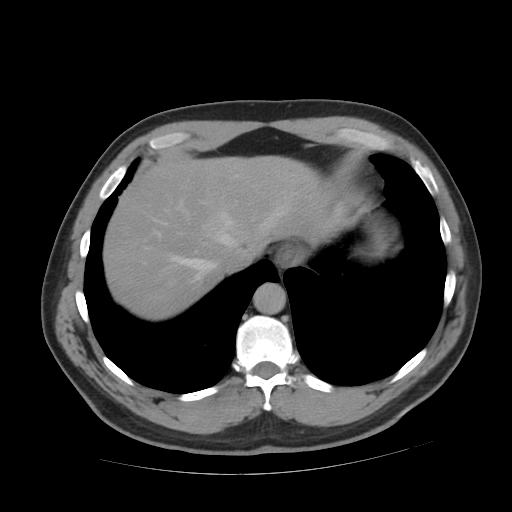 Image size 512x512 | Liver | CT
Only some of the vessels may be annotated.
6 hepatic vessel regions appear at region(222, 214, 231, 227); region(217, 229, 231, 244); region(165, 209, 168, 212); region(163, 269, 165, 271); region(168, 256, 217, 276); region(261, 207, 283, 226).